FLAIR magnetic resonance.
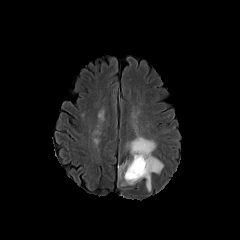
T1-weighted magnetic resonance.
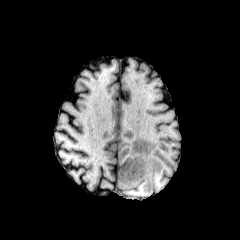
Post-contrast T1-weighted MR.
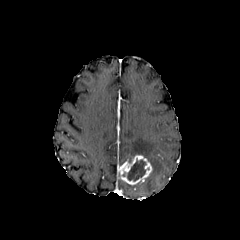
T2-weighted MRI.
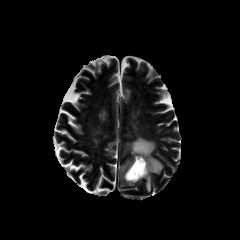
Brain
The non-enhancing tumor core is located at x1=127, y1=159, x2=146, y2=181. The enhancing tumor is at x1=117, y1=154, x2=153, y2=185. 2 edema regions are bounded by x1=146, y1=177, x2=151, y2=192; x1=125, y1=136, x2=163, y2=173.